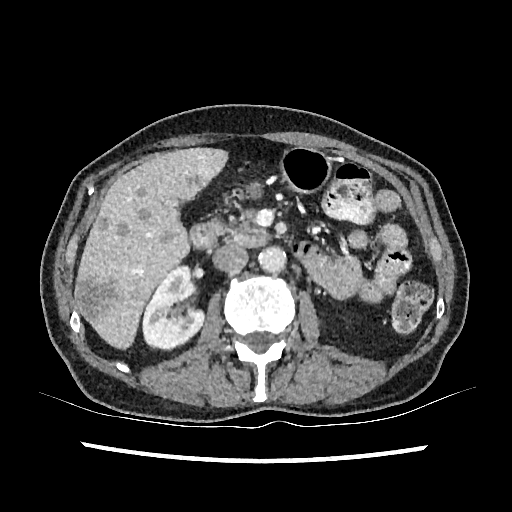

CT slice, Abdomen
hepatic_lesion:
  - 97 216 107 230
  - 117 223 129 236
  - 136 187 147 197
  - 185 175 202 187
  - 137 208 151 222
  - 160 231 175 243
  - 75 278 117 319
liver:
  - 77 148 226 347
kidney:
  - 143 266 203 348